FLAIR magnetic resonance.
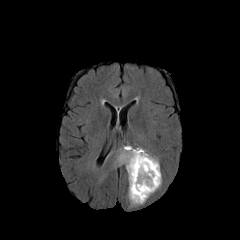
T1-weighted MR.
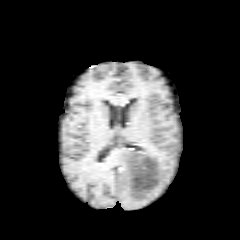
Post-contrast T1-weighted magnetic resonance.
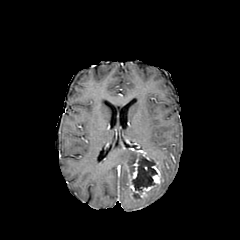
T2-weighted MRI.
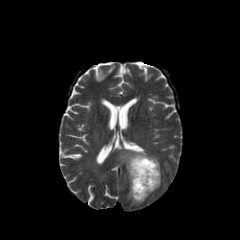
240x240 px.
{
  "non-enhancing_tumor_core": [
    {"x1": 132, "y1": 192, "x2": 140, "y2": 199},
    {"x1": 127, "y1": 152, "x2": 157, "y2": 191}
  ],
  "edema": [
    {"x1": 139, "y1": 147, "x2": 160, "y2": 172},
    {"x1": 117, "y1": 146, "x2": 135, "y2": 172},
    {"x1": 128, "y1": 173, "x2": 162, "y2": 205}
  ],
  "enhancing_tumor": [
    {"x1": 130, "y1": 157, "x2": 154, "y2": 198},
    {"x1": 152, "y1": 163, "x2": 160, "y2": 184}
  ]
}